Computed tomography, 512x512 px, Slice 166 of 908
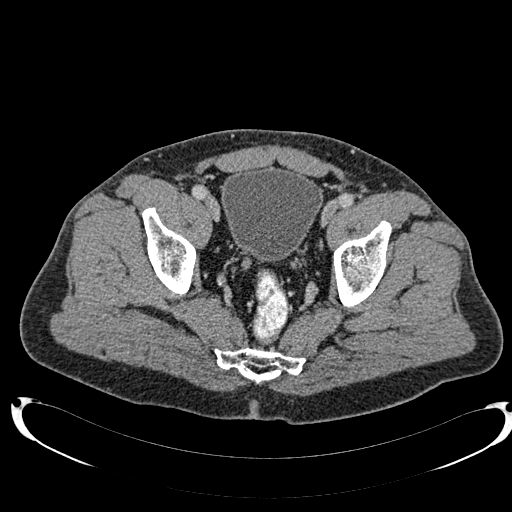 Segmented structures:
- urinary bladder: (222,165,323,262)